FLAIR MRI.
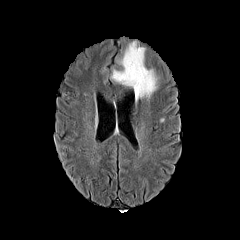
T1-weighted MR.
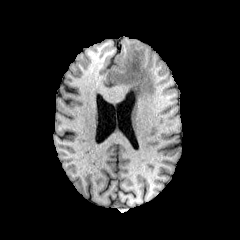
Post-contrast T1-weighted MR.
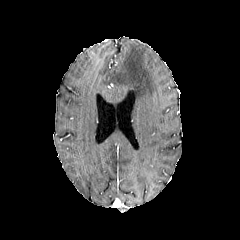
T2-weighted MR.
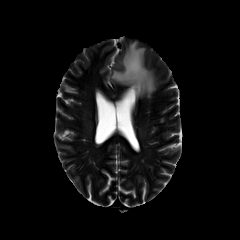
240x240 px | Head
Edema: 110, 41, 157, 99.